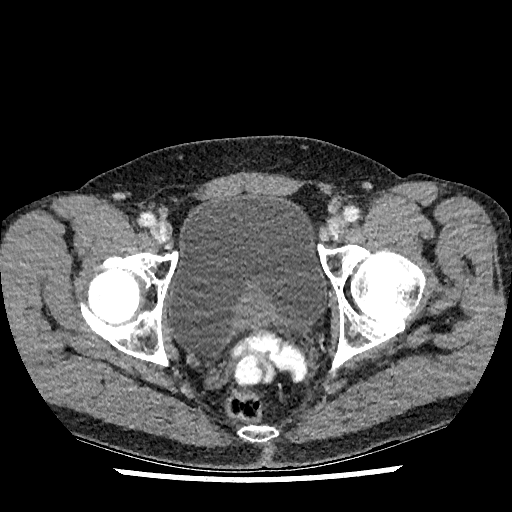 CT image, Lower abdomen
Urinary bladder at [167,196,328,353].